Cardiac | MR 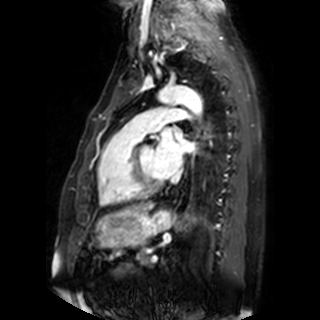 Left atrium: [155, 128, 192, 176].